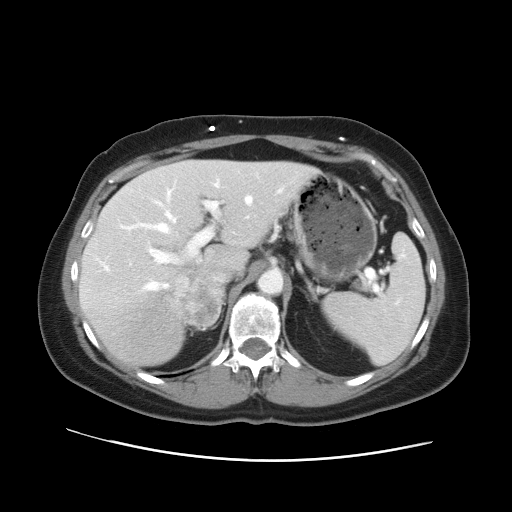

512x512; CT slice; Liver

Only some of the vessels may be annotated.
The liver tumor is at (163, 266, 218, 327). 8 hepatic vessel regions are bounded by (118, 186, 176, 233), (204, 201, 218, 215), (146, 242, 181, 263), (185, 228, 212, 257), (246, 216, 248, 217), (161, 283, 166, 286), (174, 180, 176, 183), (243, 196, 253, 203).